FLAIR magnetic resonance.
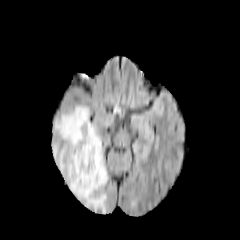
T1-weighted MRI.
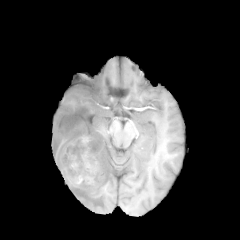
Post-contrast T1-weighted magnetic resonance.
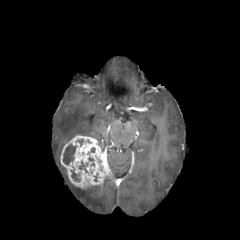
T2-weighted MR image.
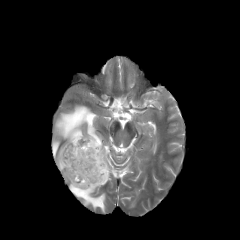
Image size 240x240, Head
Edema: x1=52 y1=104 x2=106 y2=212.
Non-enhancing tumor core: x1=70 y1=166 x2=81 y2=181, x1=62 y1=144 x2=76 y2=166.
Enhancing tumor: x1=60 y1=135 x2=109 y2=188.